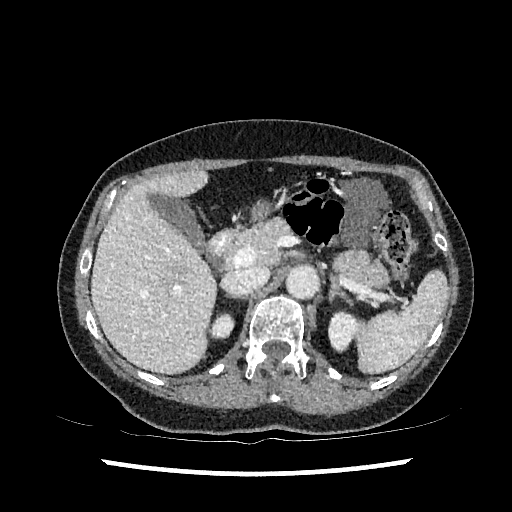
CT image, Abdomen

Liver lesion — [170,264,188,279].
Kidney — [329,313,357,349].
Liver — [93,171,215,372].